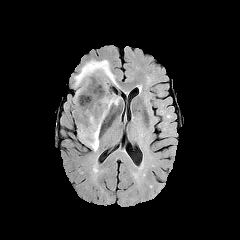
FLAIR MRI.
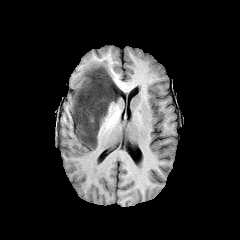
T1-weighted MR.
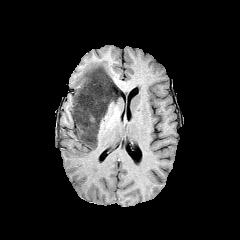
Same slice, post-contrast T1-weighted MR image.
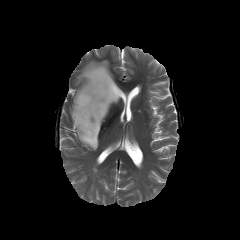
Same slice, T2-weighted magnetic resonance.
Image size 240x240, Brain
The non-enhancing tumor core appears at x1=72, y1=66, x2=120, y2=148. 2 edema regions are bounded by x1=75, y1=60, x2=113, y2=89; x1=82, y1=84, x2=103, y2=101.